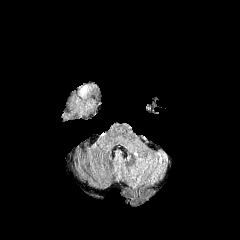
FLAIR MRI.
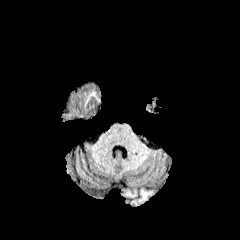
T1-weighted MR.
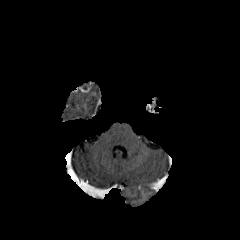
Post-contrast T1-weighted MRI.
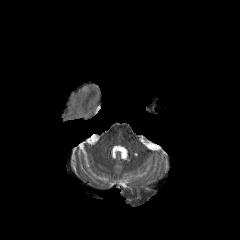
Same slice, T2-weighted MR.
Image size 240x240, Head
non-enhancing tumor core: x1=61 y1=82 x2=101 y2=119